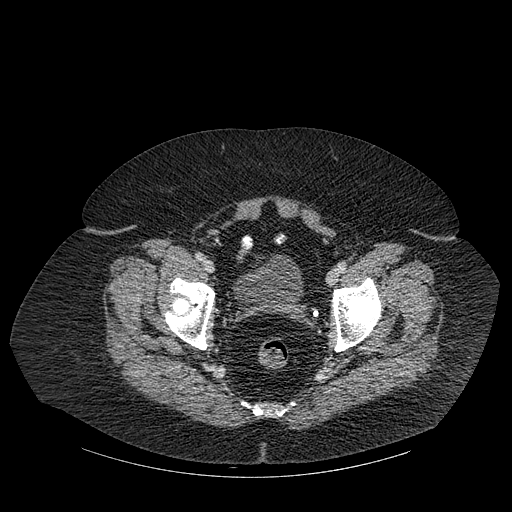
CT; Pelvis; 512x512 px
<segmentation>
  <urinary_bladder>bbox(233, 254, 303, 317)</urinary_bladder>
  <bone>bbox(332, 278, 380, 351); bbox(252, 405, 285, 416); bbox(165, 278, 214, 349)</bone>
</segmentation>